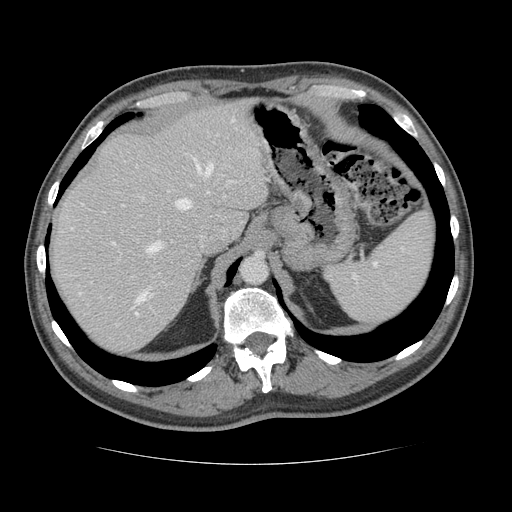

Liver; CT image
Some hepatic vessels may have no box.
{"hepatic_vessel": ["<bbox>121, 204, 123, 205</bbox>", "<bbox>136, 291, 152, 302</bbox>", "<bbox>79, 292, 81, 294</bbox>", "<bbox>228, 180, 234, 181</bbox>", "<bbox>147, 242, 162, 251</bbox>", "<bbox>141, 197, 143, 199</bbox>", "<bbox>175, 198, 191, 208</bbox>", "<bbox>131, 307, 132, 308</bbox>", "<bbox>232, 118, 234, 120</bbox>", "<bbox>158, 229, 159, 231</bbox>", "<bbox>112, 242, 114, 244</bbox>", "<bbox>207, 191, 208, 193</bbox>", "<bbox>135, 312, 137, 315</bbox>", "<bbox>192, 157, 212, 174</bbox>"]}